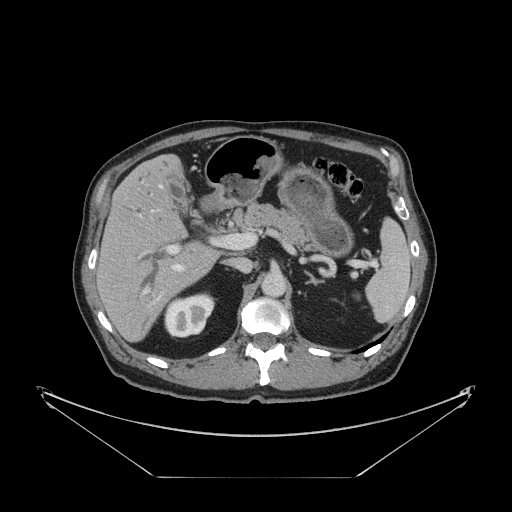 Liver; CT scan slice
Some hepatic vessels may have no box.
• hepatic vessel: (159,185,161,187), (157,209,158,211), (139,255,140,257), (213,233,255,248), (143,288,148,293), (151,210,153,211), (167,245,178,253), (138,214,140,216), (173,265,182,270), (154,295,160,301)